Brain. Slice 79 of 155.
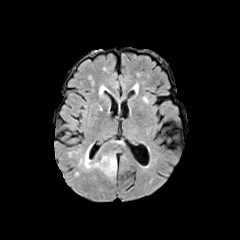
FLAIR MRI.
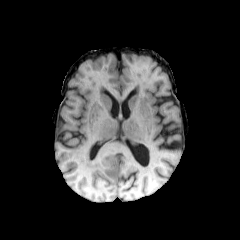
T1-weighted MRI of the same slice.
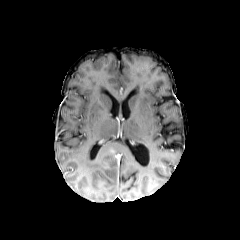
Post-contrast T1-weighted MRI.
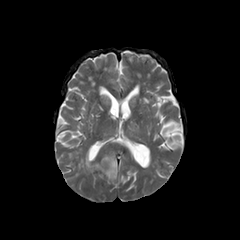
Same slice, T2-weighted MR image.
Annotated regions:
• non-enhancing tumor core: (left=101, top=148, right=117, bottom=170)
• enhancing tumor: (left=109, top=148, right=119, bottom=164)
• edema: (left=106, top=139, right=124, bottom=145), (left=78, top=144, right=116, bottom=178)